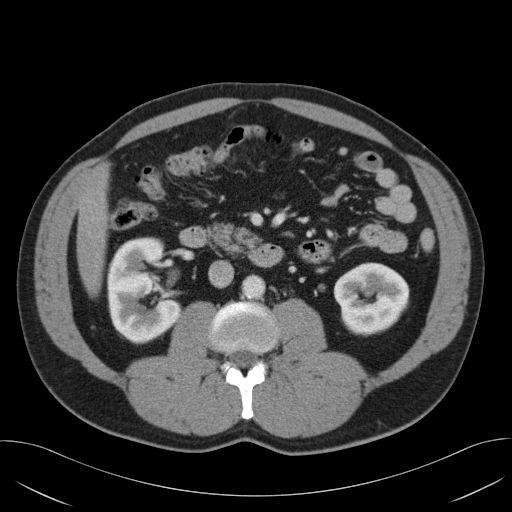
CT slice
The pancreas appears at x1=205 y1=220 x2=264 y2=257.